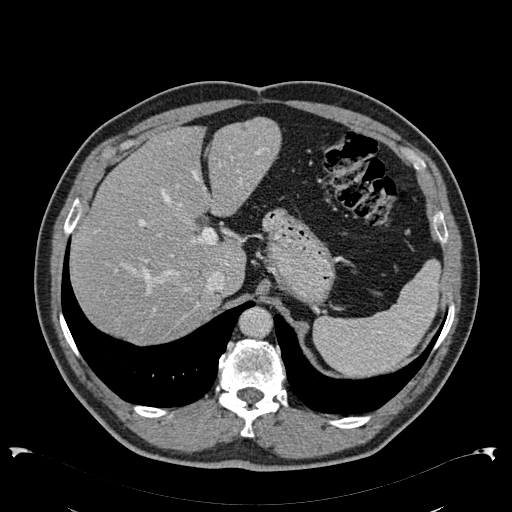 CT image, 512x512
Segmented structures:
- liver: 72 118 281 341